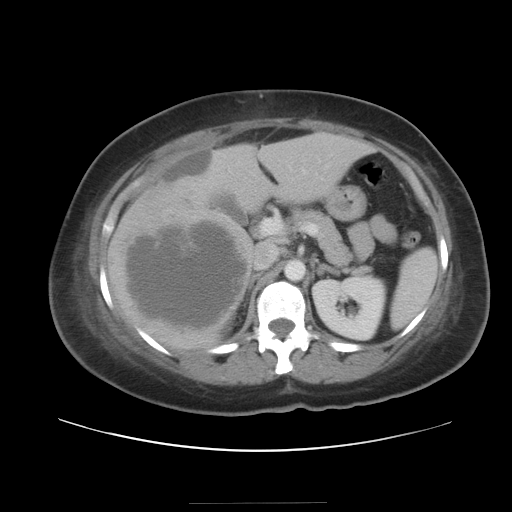
CT image; Abdomen
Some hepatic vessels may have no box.
<segmentation>
  <liver_tumor>126,223,250,329</liver_tumor>
</segmentation>